Brain
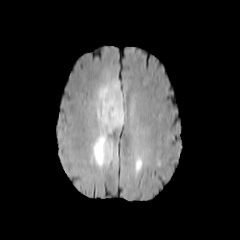
FLAIR MR image.
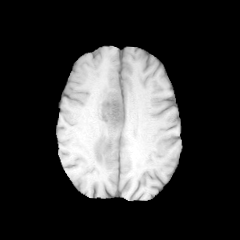
T1-weighted MR image of the same slice.
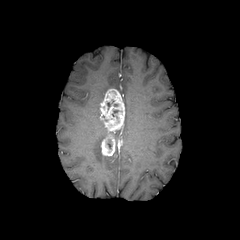
Post-contrast T1-weighted MR image.
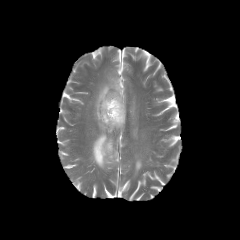
T2-weighted MRI.
Findings:
* enhancing tumor: box=[99, 89, 125, 155]
* edema: box=[93, 80, 123, 167]; box=[135, 158, 142, 169]